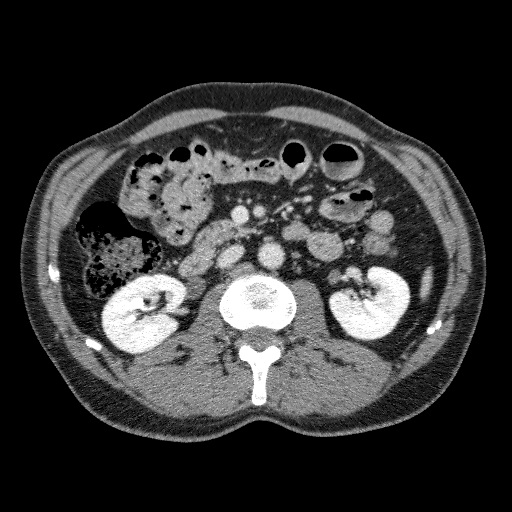
CT slice, 512x512
Kidney at box=[103, 274, 185, 352]; box=[330, 267, 408, 338].